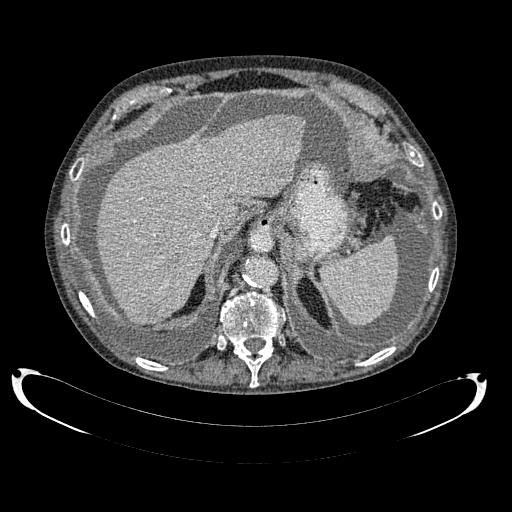 CT slice

Liver = l=96, t=114, r=306, b=323.
Hepatic lesion = l=282, t=121, r=301, b=147; l=146, t=304, r=156, b=316.